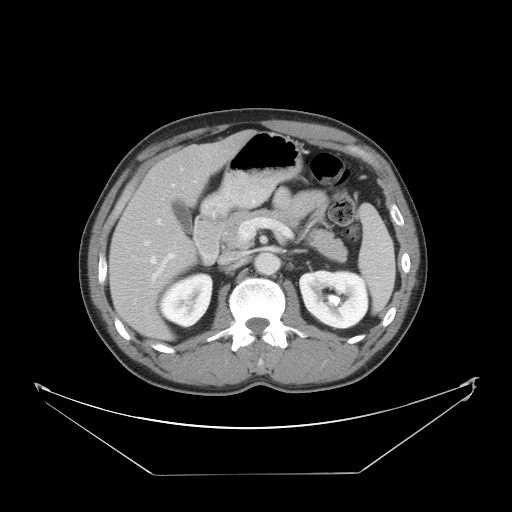 512x512 | CT slice
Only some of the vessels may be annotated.
{
  "hepatic_vessel": [
    {"x1": 151, "y1": 252, "x2": 174, "y2": 280},
    {"x1": 182, "y1": 186, "x2": 183, "y2": 188},
    {"x1": 172, "y1": 184, "x2": 174, "y2": 186},
    {"x1": 157, "y1": 219, "x2": 161, "y2": 224},
    {"x1": 194, "y1": 181, "x2": 196, "y2": 182},
    {"x1": 180, "y1": 168, "x2": 183, "y2": 170},
    {"x1": 151, "y1": 286, "x2": 153, "y2": 288},
    {"x1": 145, "y1": 307, "x2": 146, "y2": 309},
    {"x1": 144, "y1": 241, "x2": 149, "y2": 245},
    {"x1": 149, "y1": 290, "x2": 151, "y2": 294},
    {"x1": 150, "y1": 256, "x2": 155, "y2": 263}
  ]
}